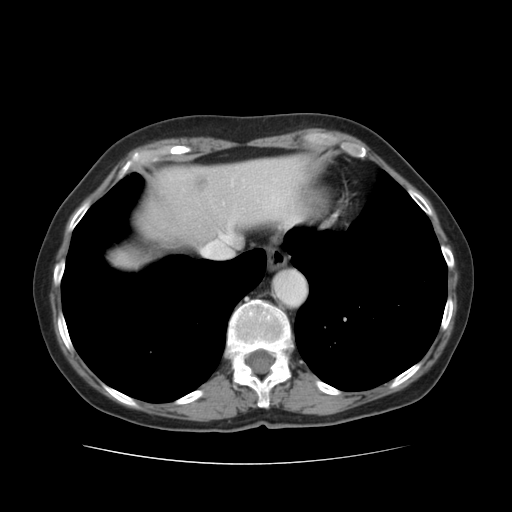 Image size 512x512 | CT scan slice

Segmented structures:
• hepatic lesion: {"x1": 196, "y1": 174, "x2": 208, "y2": 192}
• bone: {"x1": 67, "y1": 200, "x2": 90, "y2": 232}, {"x1": 409, "y1": 189, "x2": 432, "y2": 215}, {"x1": 389, "y1": 363, "x2": 420, "y2": 388}, {"x1": 441, "y1": 298, "x2": 452, "y2": 329}, {"x1": 314, "y1": 380, "x2": 340, "y2": 394}, {"x1": 441, "y1": 245, "x2": 453, "y2": 268}, {"x1": 174, "y1": 390, "x2": 205, "y2": 404}, {"x1": 102, "y1": 384, "x2": 139, "y2": 407}, {"x1": 225, "y1": 298, "x2": 293, "y2": 407}, {"x1": 54, "y1": 260, "x2": 63, "y2": 285}, {"x1": 58, "y1": 313, "x2": 72, "y2": 350}
• liver: {"x1": 139, "y1": 154, "x2": 314, "y2": 261}
• lung: {"x1": 283, "y1": 169, "x2": 447, "y2": 391}, {"x1": 61, "y1": 173, "x2": 266, "y2": 402}